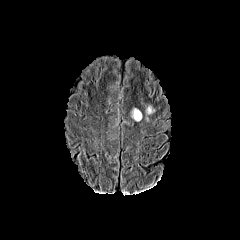
FLAIR magnetic resonance.
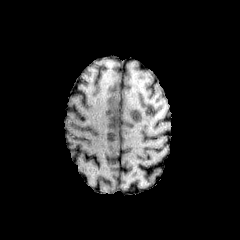
T1-weighted MR image.
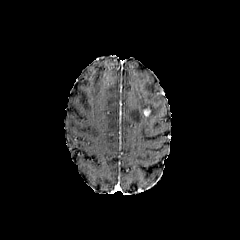
Post-contrast T1-weighted MR.
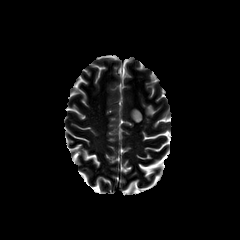
T2-weighted MR image of the same slice.
<segmentation>
  <edema>bbox(131, 107, 142, 121)</edema>
</segmentation>